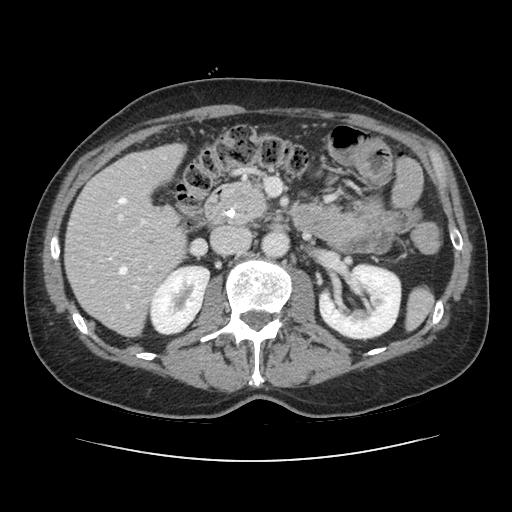
CT image
Pancreatic tumor: 234:193:251:204.
Pancreas: 223:182:266:224.